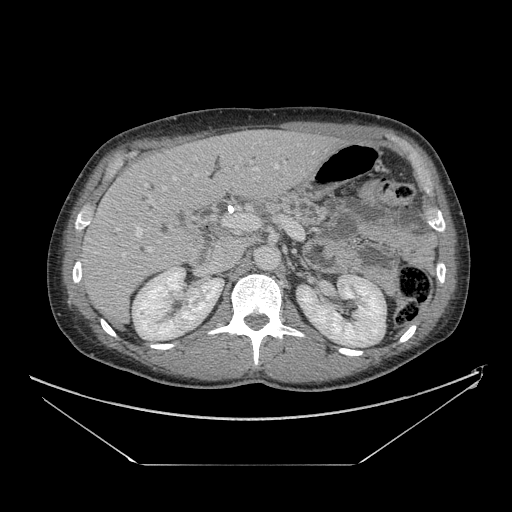

Abdomen. CT scan slice.

pancreas: (254, 195, 328, 227)